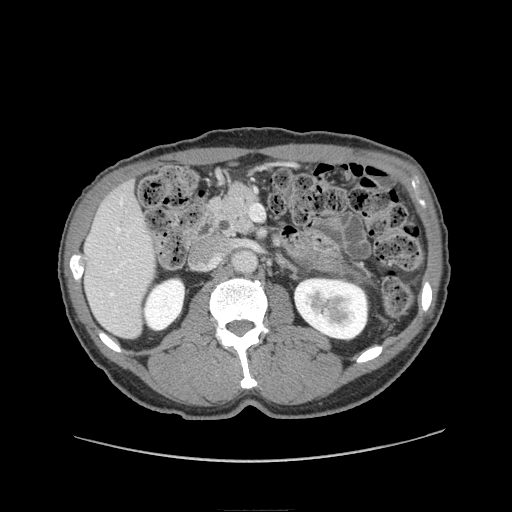

Abdomen; Image size 512x512; Computed tomography
The pancreas lies within rect(209, 185, 257, 234).